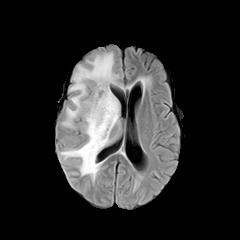
FLAIR magnetic resonance.
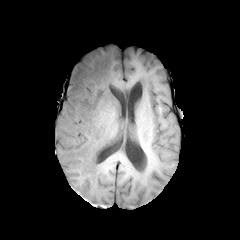
Same slice, T1-weighted MR image.
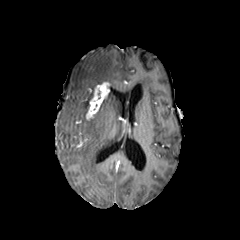
Same slice, post-contrast T1-weighted magnetic resonance.
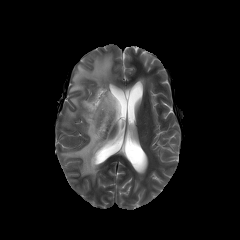
T2-weighted MR image.
2 edema regions are located at 61 90 121 181, 66 53 114 120. The enhancing tumor is at 86 82 109 119. 2 non-enhancing tumor core regions are located at 84 98 91 119, 91 80 107 97.